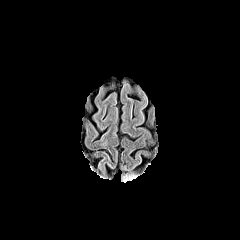
FLAIR MRI.
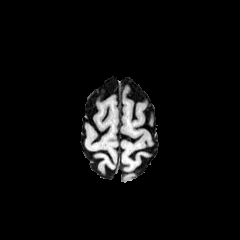
T1-weighted MR image.
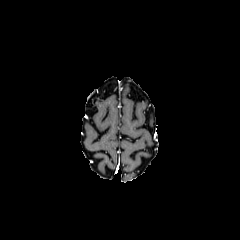
Post-contrast T1-weighted MRI.
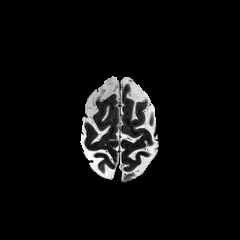
T2-weighted magnetic resonance.
Head. 240x240 px.
Edema at box=[121, 173, 137, 182].